512x512. Computed tomography. Slice 22/102. 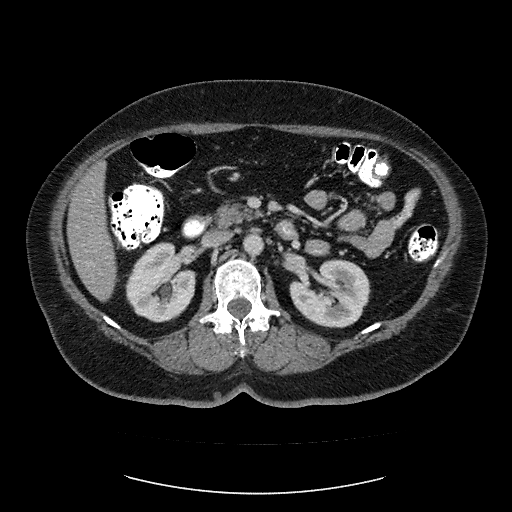 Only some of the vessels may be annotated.
Hepatic vessel = 88:262:90:264.